Head, Field of view 240x240 mm, Slice index 107
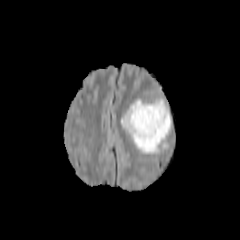
FLAIR MR image.
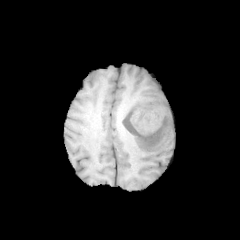
Same slice, T1-weighted MR image.
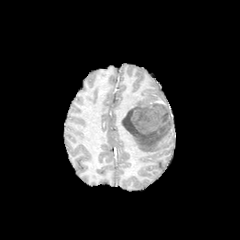
Post-contrast T1-weighted MR.
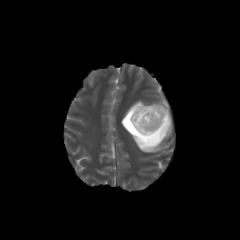
T2-weighted MR image.
Edema — [x1=120, y1=98, x2=172, y2=153].
Non-enhancing tumor core — [x1=123, y1=102, x2=170, y2=138].